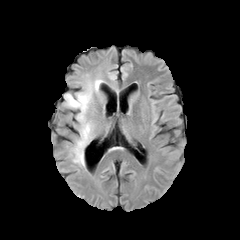
FLAIR MR image.
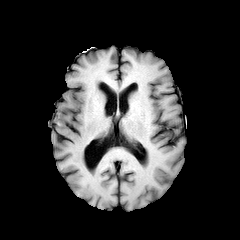
T1-weighted MR image.
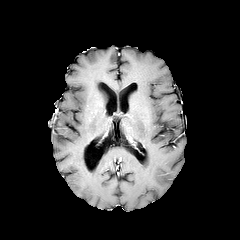
Same slice, post-contrast T1-weighted MR image.
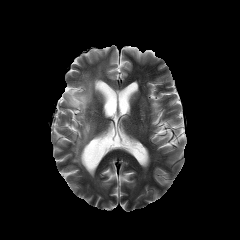
T2-weighted MRI of the same slice.
Brain
Findings:
• edema: 107 72 116 80, 64 72 109 167